Slice 102 of 247 | CT scan slice
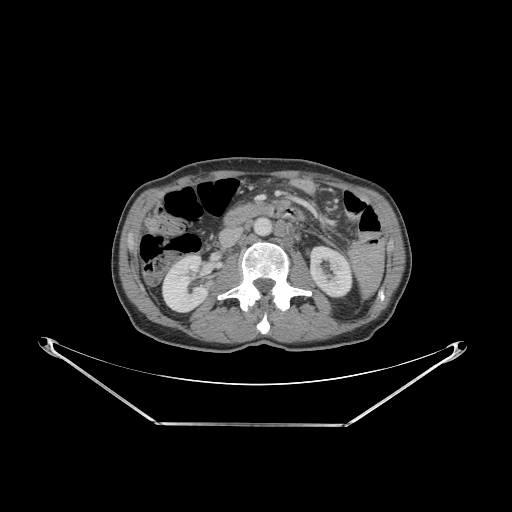
kidney: x1=311, y1=247, x2=351, y2=296; x1=202, y1=264, x2=213, y2=274; x1=163, y1=256, x2=207, y2=311 | bone: x1=218, y1=242, x2=311, y2=310; x1=257, y1=314, x2=269, y2=333